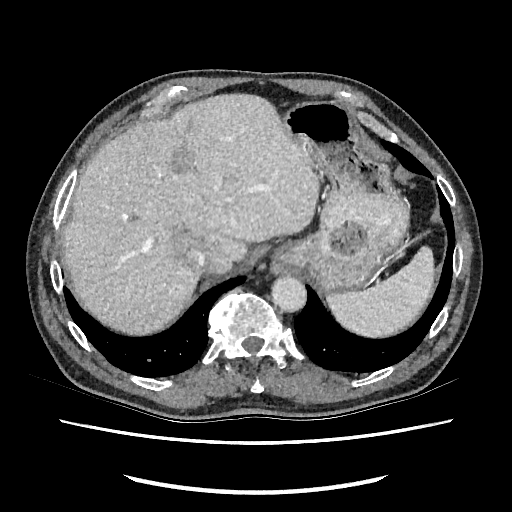

CT image

3 hepatic lesion regions are located at region(171, 229, 205, 265); region(171, 149, 196, 171); region(189, 121, 194, 131). The liver appears at region(64, 95, 319, 331).